CT, Image width 382 mm, Slice 360 of 722
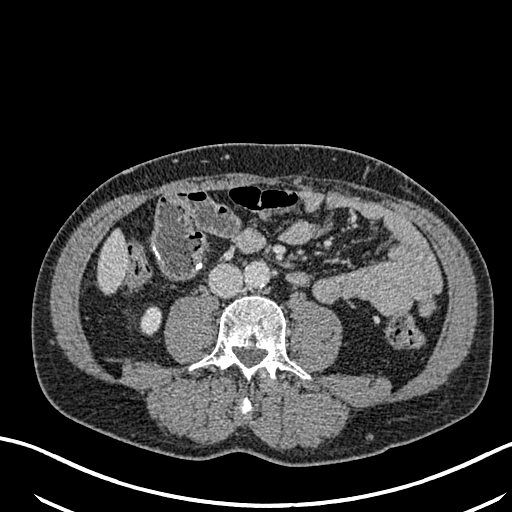 <segmentation>
  <liver>(98,231,125,291)</liver>
  <kidney>(142,308,160,332)</kidney>
</segmentation>